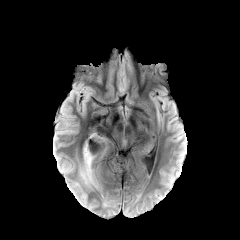
FLAIR MR image.
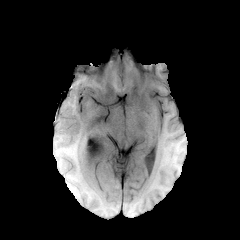
T1-weighted magnetic resonance of the same slice.
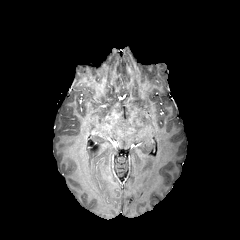
Post-contrast T1-weighted MR.
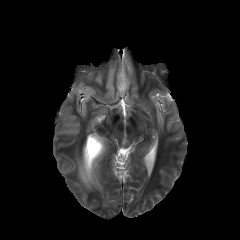
T2-weighted MR.
Brain
The edema appears at (79, 151, 99, 186).